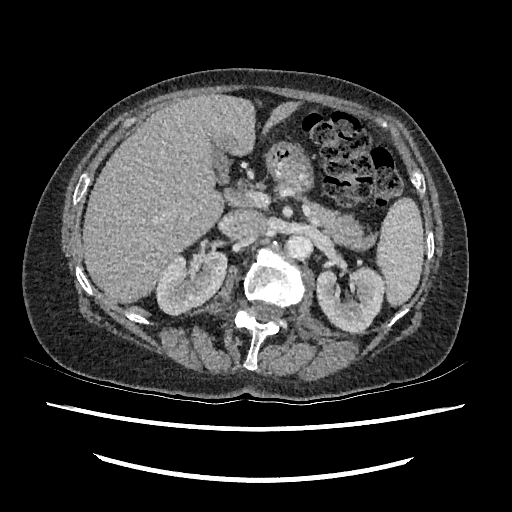 Liver; CT image
Kidney: bounding box 317:253:386:332, 157:251:226:314.
Liver: bounding box 264:102:299:133, 84:95:255:301.